CT
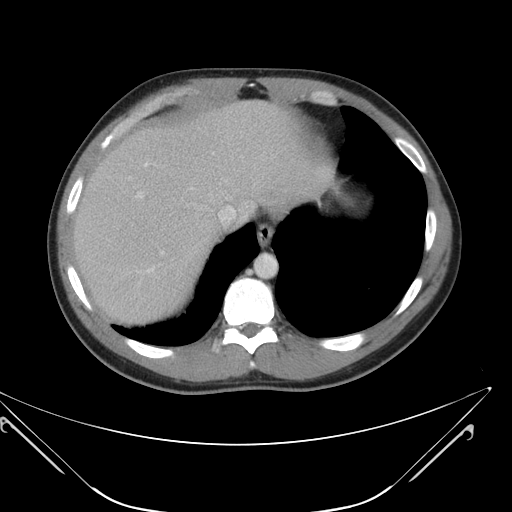 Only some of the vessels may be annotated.
6 hepatic vessel regions are bounded by region(147, 268, 153, 271); region(218, 206, 235, 223); region(136, 192, 142, 197); region(161, 251, 163, 253); region(190, 187, 192, 189); region(144, 163, 148, 165).